Field of view 240x240 mm. Head. 240x240 px.
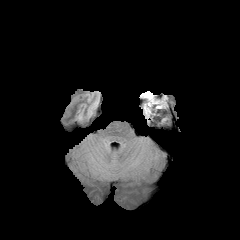
FLAIR magnetic resonance.
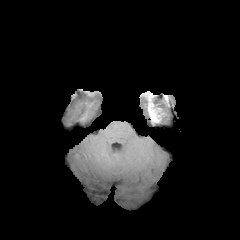
T1-weighted MR image.
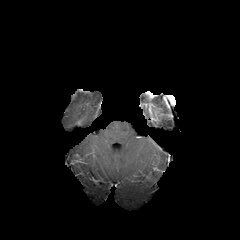
Post-contrast T1-weighted MR of the same slice.
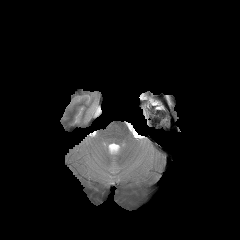
T2-weighted magnetic resonance of the same slice.
The edema is at left=141, top=93, right=165, bottom=122. The non-enhancing tumor core lies within left=144, top=102, right=153, bottom=113.